Liver. CT slice.

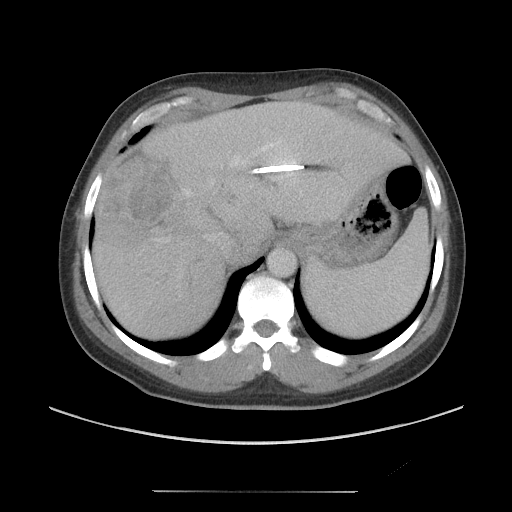
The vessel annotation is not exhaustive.
liver_tumor:
  - bbox=[99, 159, 178, 226]
hepatic_vessel:
  - bbox=[155, 238, 168, 240]
  - bbox=[254, 138, 290, 154]
  - bbox=[230, 156, 248, 164]
  - bbox=[211, 180, 213, 183]
  - bbox=[183, 189, 191, 196]